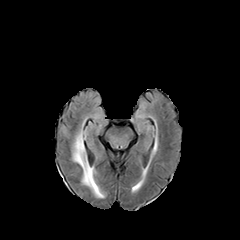
FLAIR MR.
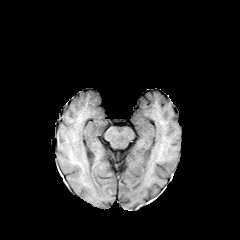
T1-weighted MR.
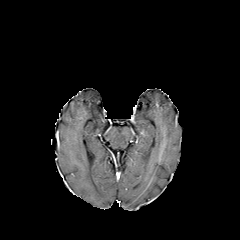
Post-contrast T1-weighted MRI.
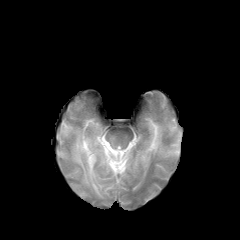
T2-weighted MRI of the same slice.
Head
edema:
  - left=72, top=131, right=104, bottom=197